CT slice. Liver. 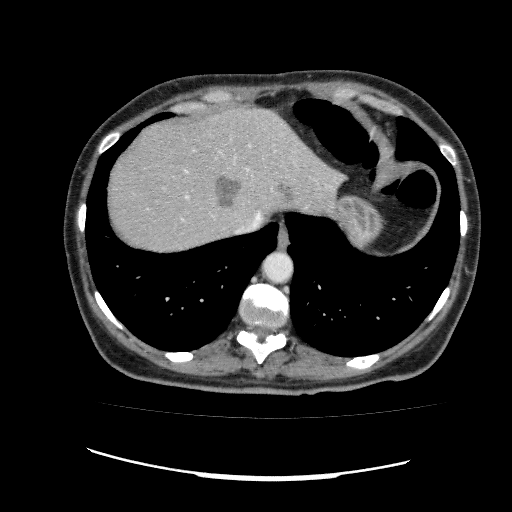 The liver is located at l=108, t=106, r=346, b=254. 2 hepatic lesion regions are bounded by l=277, t=183, r=293, b=203; l=214, t=175, r=240, b=208.